240x240.
FLAIR MR.
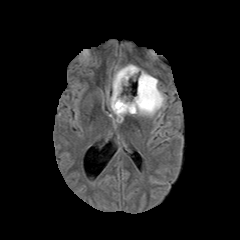
T1-weighted MR.
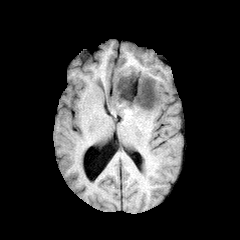
Post-contrast T1-weighted MRI.
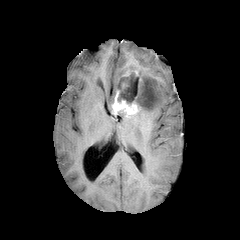
T2-weighted MRI.
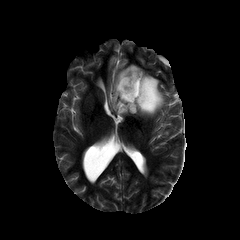
- enhancing tumor: 112:90:140:114
- non-enhancing tumor core: 117:69:142:105, 148:87:153:100
- edema: 106:64:167:117, 121:78:137:95